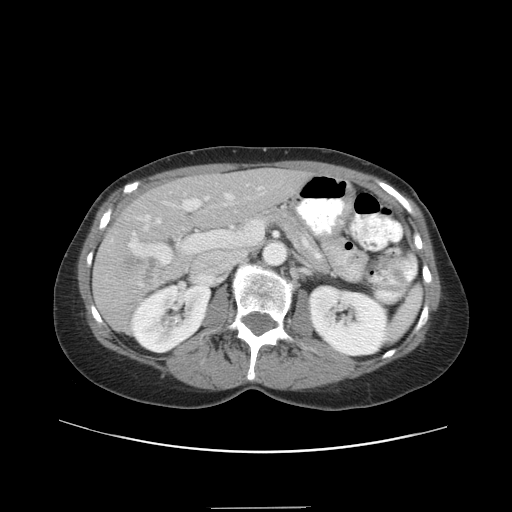
CT image | Abdomen

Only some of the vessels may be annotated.
Segmented structures:
- hepatic vessel: 144 225 148 230, 258 186 262 189, 224 193 233 199, 128 232 135 246, 136 215 149 220, 163 199 200 210, 156 218 161 223, 204 196 208 199, 139 283 142 285
- liver tumor: 141 257 158 282, 123 256 137 270